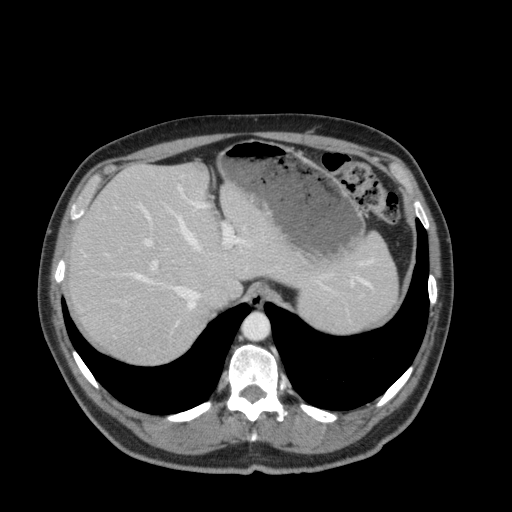
Image size 512x512 | CT
Annotated regions:
* liver: rect(70, 164, 397, 364)